FLAIR MR image.
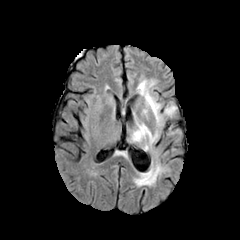
T1-weighted MRI.
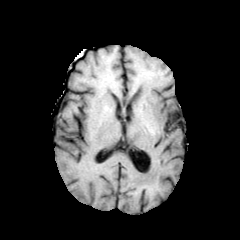
Post-contrast T1-weighted magnetic resonance.
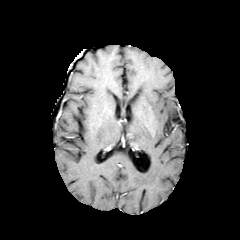
T2-weighted magnetic resonance.
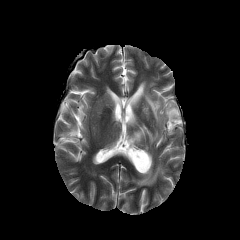
edema:
  - 133, 155, 167, 186
  - 128, 111, 160, 152
  - 135, 80, 177, 133